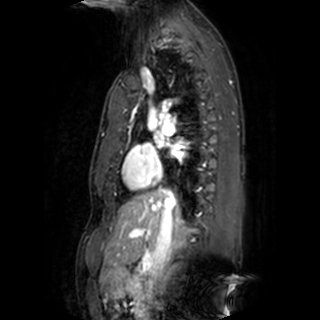 Heart; MR image

2 left atrium regions appear at box=[155, 136, 163, 146]; box=[170, 145, 182, 156].